FLAIR MR image.
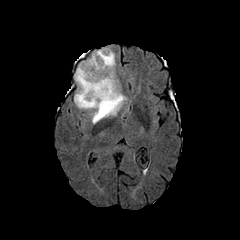
T1-weighted MR image.
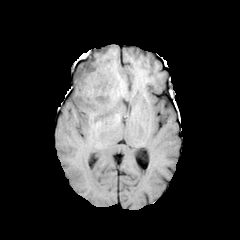
Post-contrast T1-weighted MR.
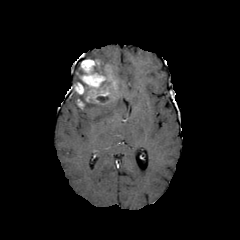
T2-weighted MRI.
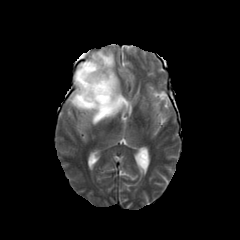
Head
<segmentation>
  <edema>[x1=73, y1=48, x2=126, y2=123]</edema>
  <enhancing_tumor>[x1=74, y1=57, x2=118, y2=105], [x1=77, y1=98, x2=84, y2=108]</enhancing_tumor>
</segmentation>